CT scan slice. Image width 432 mm. 512x512.
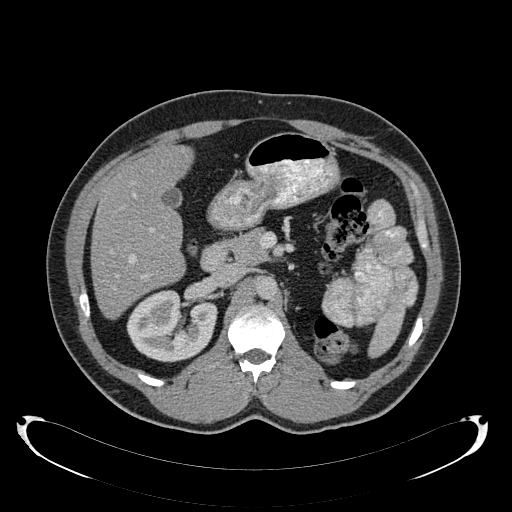 Annotated regions:
- liver: [90,146,190,317]
- kidney: [127,289,216,361]